Brain. Slice 85/155.
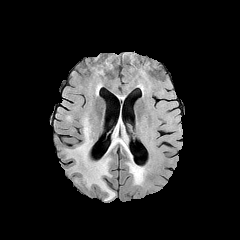
FLAIR MR image.
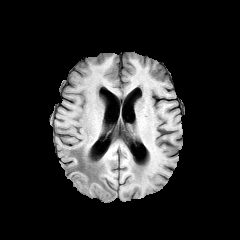
T1-weighted MRI of the same slice.
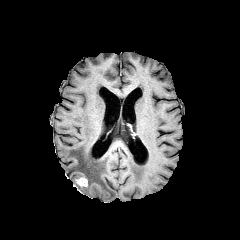
Same slice, post-contrast T1-weighted MR image.
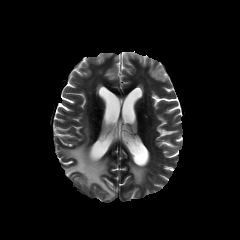
T2-weighted magnetic resonance.
Edema = <bbox>126, 150, 149, 185</bbox>, <bbox>68, 119, 114, 200</bbox>.
Enhancing tumor = <bbox>77, 178, 87, 185</bbox>.
Non-enhancing tumor core = <bbox>68, 158, 90, 185</bbox>.